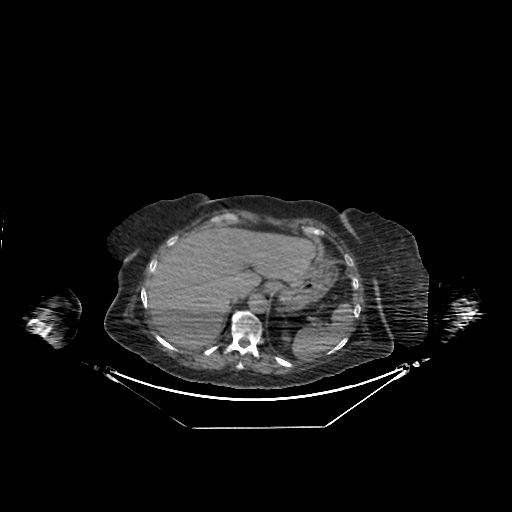

CT image. Liver. 512x512 px.

Annotated regions:
* liver: region(146, 224, 317, 351)